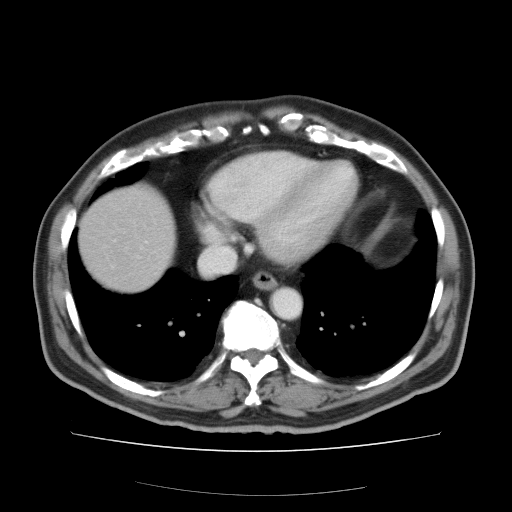 Abdomen, CT scan slice
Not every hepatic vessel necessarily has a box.
Findings:
- hepatic vessel: l=111, t=265, r=112, b=267